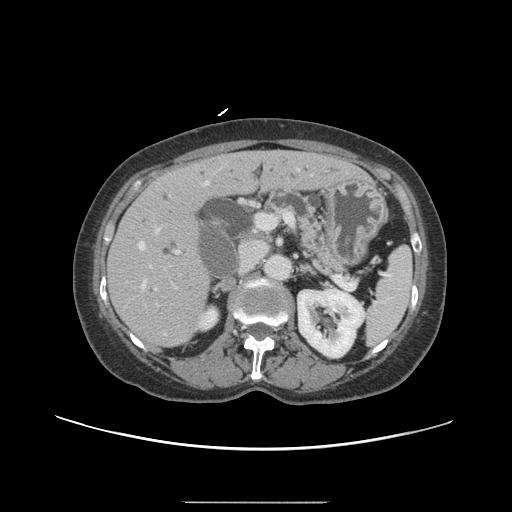
CT
The pancreas is bounded by [x1=269, y1=190, x2=343, y2=272].